Liver. CT slice. Slice 286/455.
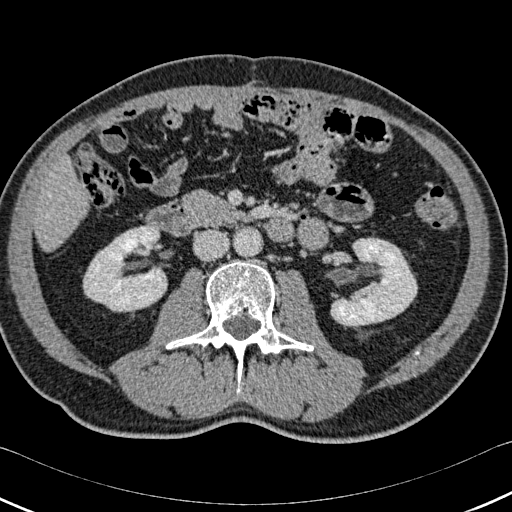
2 kidney regions are bounded by (x1=84, y1=226, x2=166, y2=311), (x1=331, y1=238, x2=416, y2=325). The liver appears at (x1=35, y1=159, x2=90, y2=251). The bone is located at (x1=166, y1=261, x2=313, y2=394).